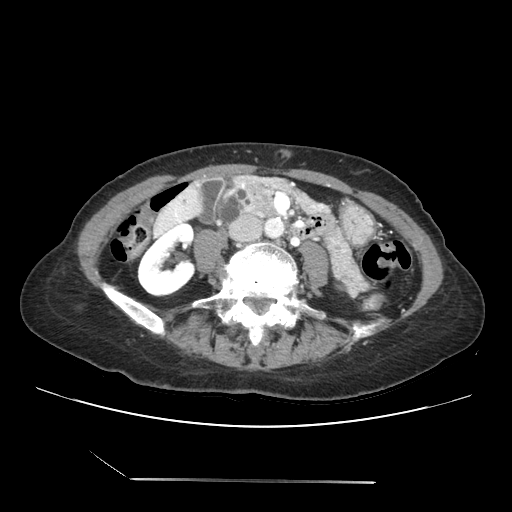
CT image | 512x512
Annotated regions:
* pancreas: [216,174,371,296]